CT slice. Abdomen. 512x512 px. Slice 511 of 871.

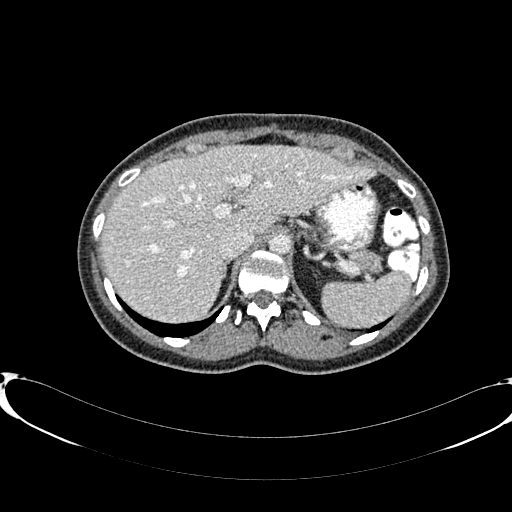

liver:
  - [101, 145, 376, 320]